Slice 30 of 101. CT. Image width 389 mm. Abdomen.

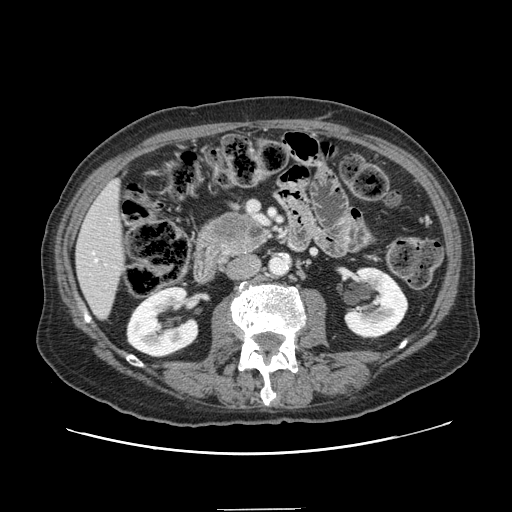 The pancreas is at bbox=[207, 209, 266, 257]. The pancreatic tumor is bounded by bbox=[210, 212, 251, 240].